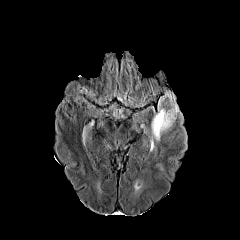
FLAIR MRI.
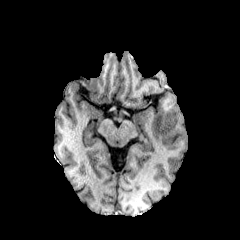
T1-weighted MR.
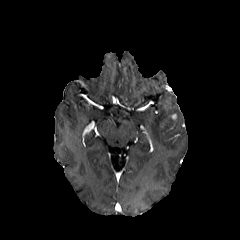
Post-contrast T1-weighted MRI.
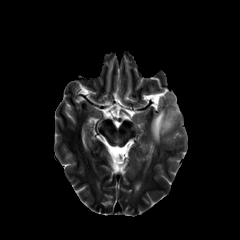
T2-weighted MR image of the same slice.
Brain
Annotated regions:
- edema: box(150, 92, 182, 143)